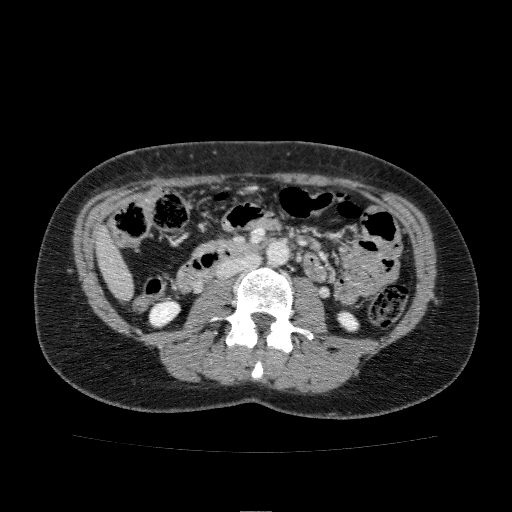
CT. Liver. Liver: bounding box (left=96, top=227, right=132, bottom=299).
Kidney: bounding box (left=338, top=313, right=357, bottom=329), (left=150, top=302, right=179, bottom=325).